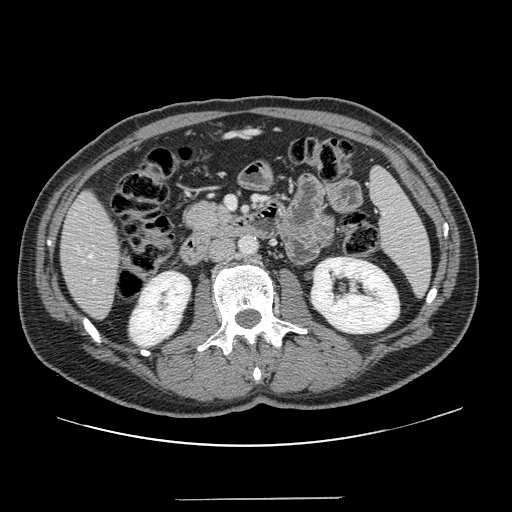
Computed tomography | 512x512

pancreas: 181, 199, 234, 246 | pancreatic tumor: 186, 202, 221, 232